Field of view 240 mm wide, 1.00 mm slice spacing | Slice index 123 | Brain
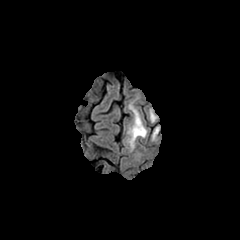
FLAIR magnetic resonance.
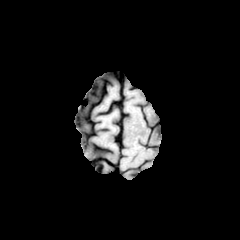
T1-weighted MR image.
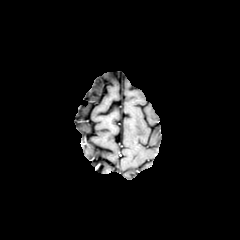
Post-contrast T1-weighted MRI.
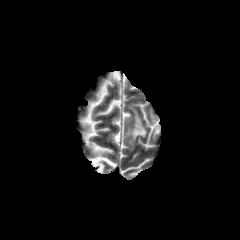
Same slice, T2-weighted MR.
edema: bbox=[127, 107, 159, 147]; bbox=[146, 111, 157, 124]